CT image. Slice 37 of 55. Field of view 409 mm wide, 5.00 mm slice spacing. Abdomen. 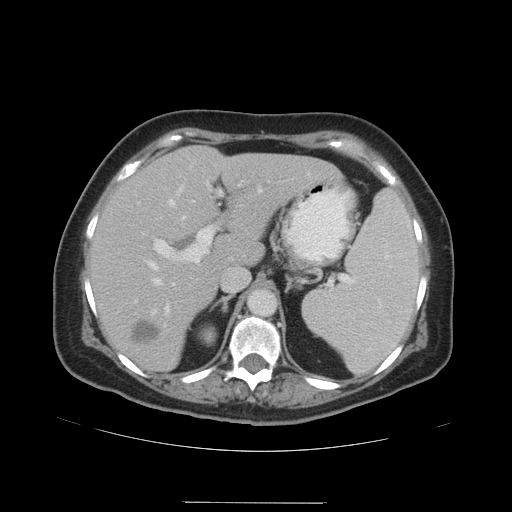 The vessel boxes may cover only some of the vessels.
The top 15 hepatic vessel regions (of 18) are bounded by (182,216,185,218), (228,189,230,190), (165,305,169,315), (153,278,161,284), (308,173,309,175), (191,200,194,202), (169,200,174,205), (238,180,243,186), (154,238,174,256), (146,261,156,268), (216,188,222,196), (177,186,182,195), (176,222,219,262), (258,187,261,192), (151,310,156,313). The liver tumor lies within (134,322,160,342).